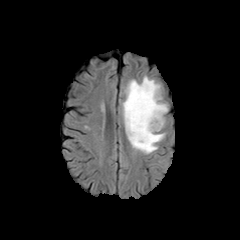
FLAIR MRI.
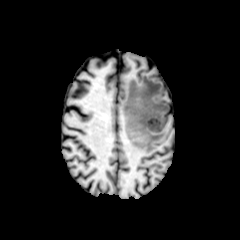
T1-weighted MR image of the same slice.
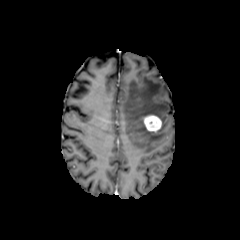
Post-contrast T1-weighted MR.
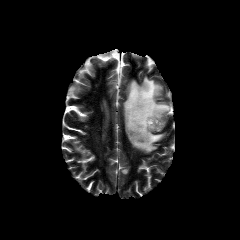
Same slice, T2-weighted magnetic resonance.
edema:
  - (left=122, top=76, right=168, bottom=153)
enhancing_tumor:
  - (left=142, top=115, right=162, bottom=131)